Field of view 375x375 mm, Slice 49 of 87, CT scan slice, 512x512 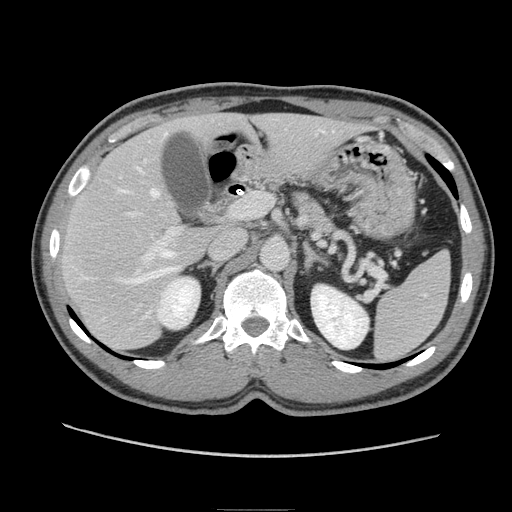
Annotated regions:
* pancreas: box=[287, 188, 338, 234]